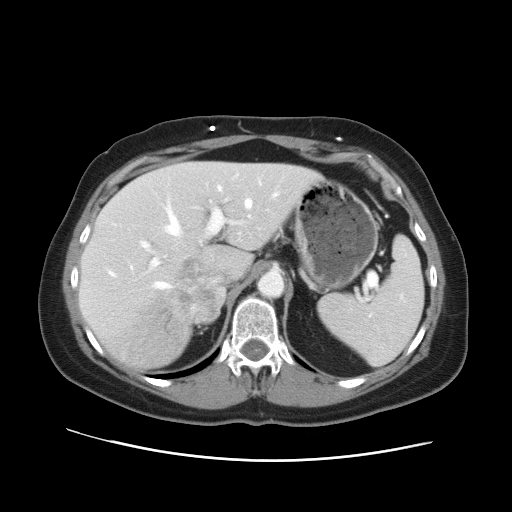 512x512; CT slice; Abdomen
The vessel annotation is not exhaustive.
<segmentation>
  <hepatic_vessel>(206, 207, 224, 235), (163, 196, 181, 237), (140, 241, 153, 252), (110, 272, 113, 274), (112, 222, 116, 225), (210, 200, 211, 202), (155, 282, 168, 288), (247, 214, 251, 219), (230, 221, 244, 224), (243, 197, 253, 209), (153, 260, 156, 264), (257, 177, 261, 185)</hepatic_vessel>
  <liver_tumor>(161, 256, 220, 321)</liver_tumor>
</segmentation>